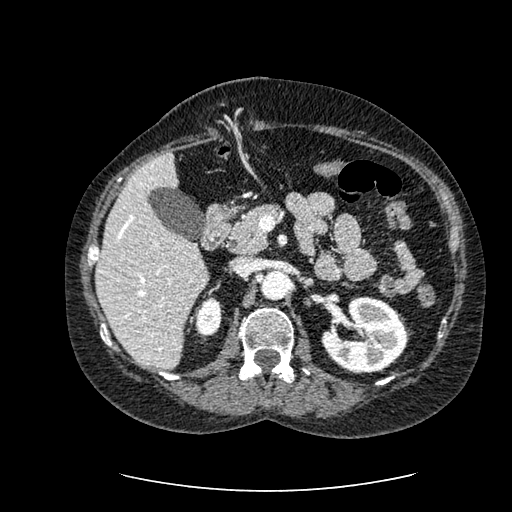 CT slice, Abdomen

Kidney at <bbox>196, 298, 220, 335</bbox>, <bbox>322, 298, 406, 372</bbox>.
Liver at <bbox>96, 155, 208, 369</bbox>.